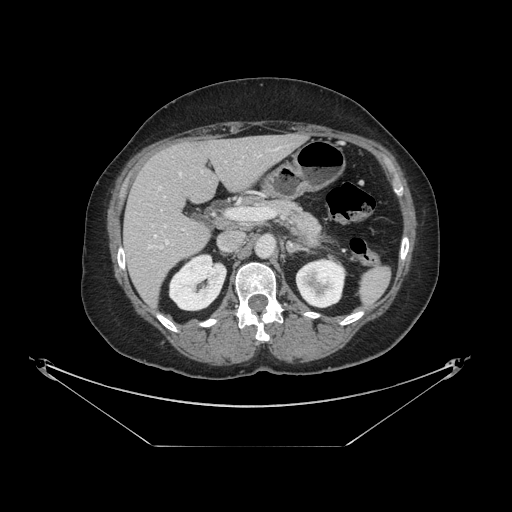 CT image
Pancreas: box=[265, 200, 321, 248].